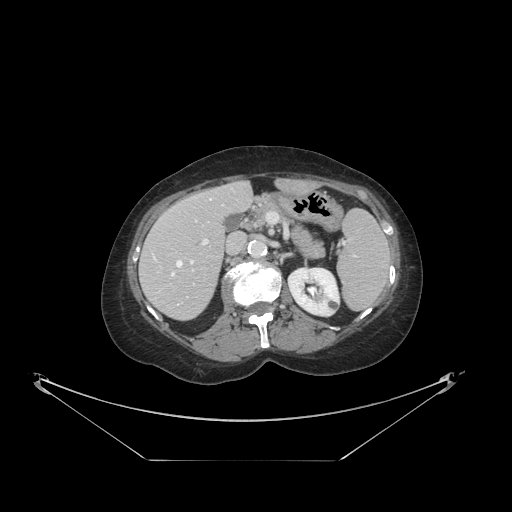
512x512. Abdomen. CT slice.
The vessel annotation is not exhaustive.
hepatic vessel: 266 210 278 222, 191 260 193 263, 176 260 181 265, 202 239 207 243, 153 255 154 257, 195 220 196 221, 171 273 173 275